Liver. CT. 512x512 px.

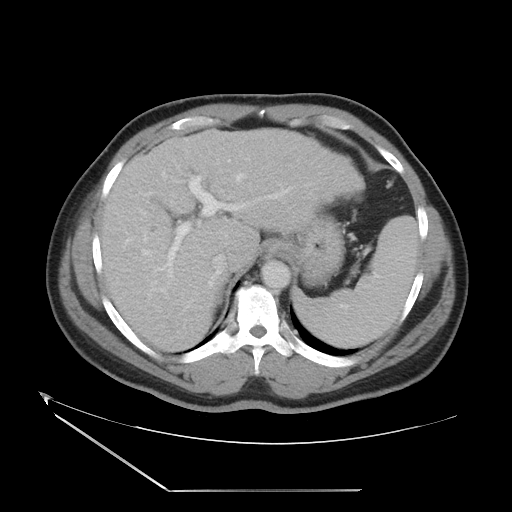
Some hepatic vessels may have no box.
The top 15 hepatic vessel regions (of 18) appear at 151,281,156,290; 160,288,165,292; 265,187,291,198; 223,203,245,210; 190,176,218,215; 208,255,222,286; 145,192,150,195; 187,302,190,306; 237,174,245,180; 144,235,147,240; 157,223,189,276; 125,238,131,243; 162,245,164,248; 142,250,151,255; 140,210,145,215.